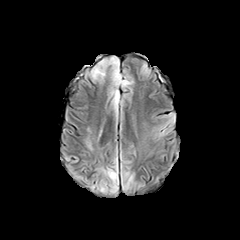
FLAIR MRI.
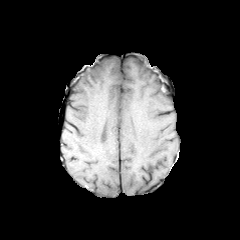
T1-weighted MR image.
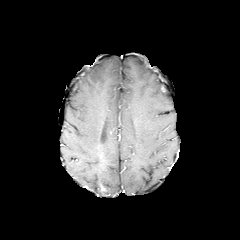
Post-contrast T1-weighted magnetic resonance.
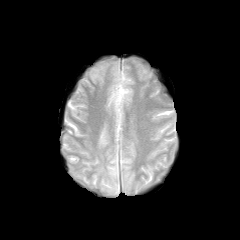
T2-weighted MR.
Image size 240x240. Head.
Edema — bbox=[99, 164, 118, 192].